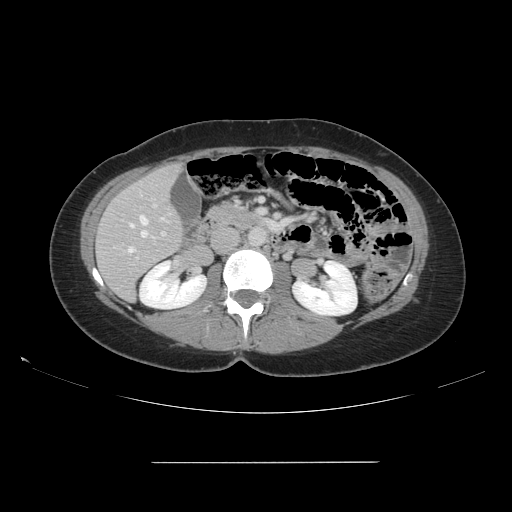

Liver | 512x512 | Computed tomography
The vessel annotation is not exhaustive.
Hepatic vessel — bbox=[130, 224, 133, 226]; bbox=[153, 204, 156, 206]; bbox=[162, 232, 165, 235]; bbox=[140, 216, 148, 225]; bbox=[127, 247, 135, 252]; bbox=[141, 230, 147, 236]; bbox=[160, 217, 168, 222]; bbox=[152, 237, 155, 238].